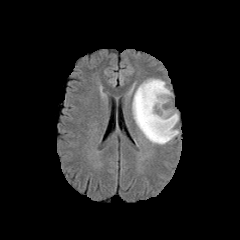
FLAIR MRI.
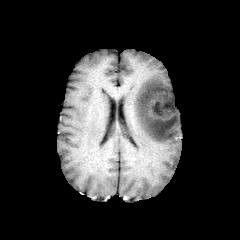
T1-weighted MR image of the same slice.
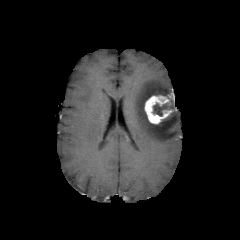
Post-contrast T1-weighted MRI of the same slice.
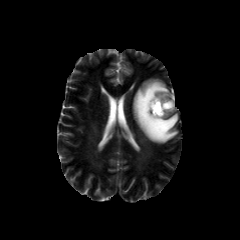
T2-weighted MR image.
240x240 px | Brain
The edema appears at left=132, top=78, right=178, bottom=144. The enhancing tumor is bounded by left=144, top=89, right=176, bottom=124. The non-enhancing tumor core lies within left=153, top=103, right=172, bottom=115.